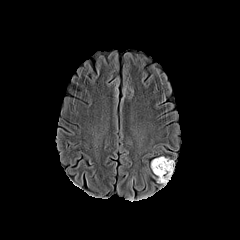
FLAIR MRI.
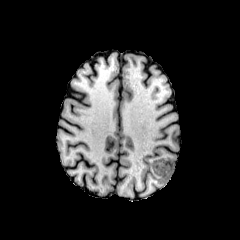
Same slice, T1-weighted MRI.
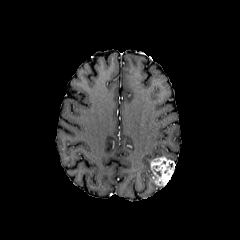
Same slice, post-contrast T1-weighted MR.
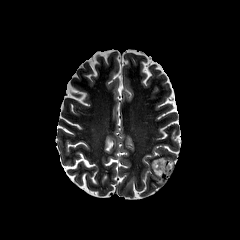
T2-weighted MRI of the same slice.
Brain
The enhancing tumor is bounded by x1=151, y1=156, x2=175, y2=186.